Slice 95/155.
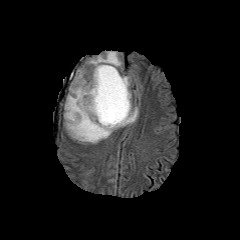
FLAIR MRI.
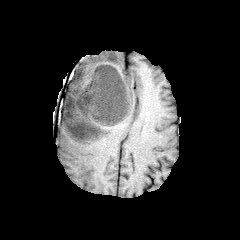
Same slice, T1-weighted MR.
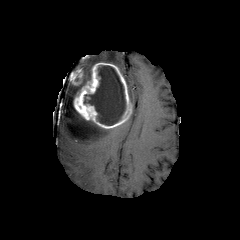
Same slice, post-contrast T1-weighted MR image.
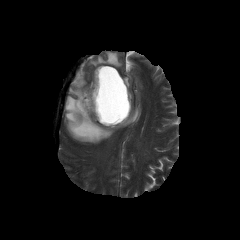
Same slice, T2-weighted MR.
2 enhancing tumor regions appear at {"x1": 72, "y1": 62, "x2": 86, "y2": 85}, {"x1": 73, "y1": 62, "x2": 132, "y2": 128}. The non-enhancing tumor core is at {"x1": 89, "y1": 66, "x2": 126, "y2": 125}. 2 edema regions are located at {"x1": 122, "y1": 75, "x2": 132, "y2": 105}, {"x1": 64, "y1": 51, "x2": 138, "y2": 143}.